Abdomen | Field of view 360x360 mm | CT image | Image size 512x512 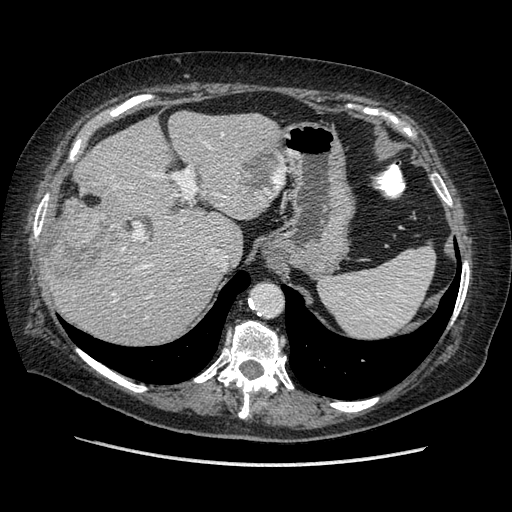
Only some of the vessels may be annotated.
Findings:
• liver tumor: box(49, 204, 109, 270)
• hepatic vessel: box(169, 169, 197, 198); box(133, 222, 144, 240); box(155, 174, 158, 174)